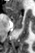 Hippocampus. Magnetic resonance. Segmented structures:
* posterior hippocampus: box=[12, 21, 22, 29]
* anterior hippocampus: box=[5, 6, 22, 20]